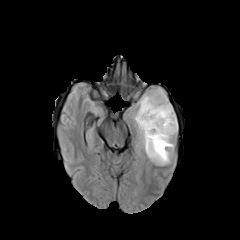
FLAIR magnetic resonance.
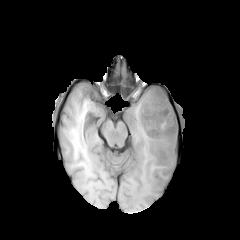
T1-weighted MR.
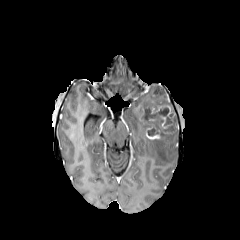
Same slice, post-contrast T1-weighted MR.
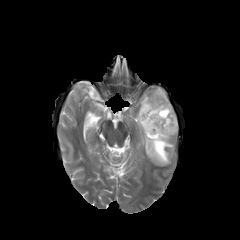
Same slice, T2-weighted MRI.
non-enhancing tumor core: 138, 85, 177, 138 | edema: 130, 92, 177, 166